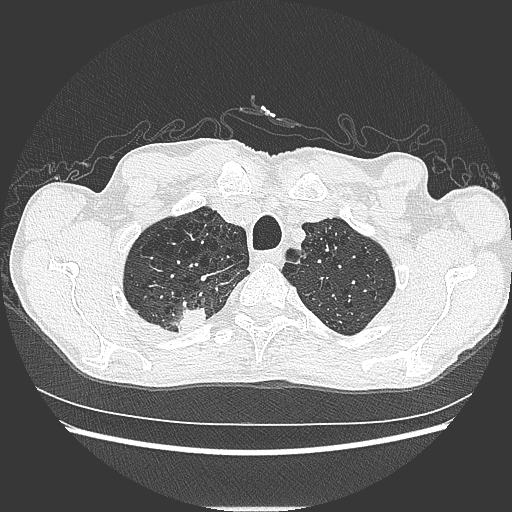
CT scan slice; Image size 512x512
{"lung_tumor": ["[163,307,205,332]"]}